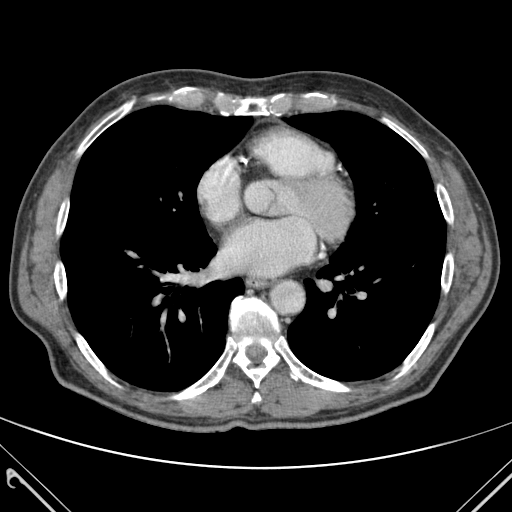
CT scan slice

{"lung": ["box(60, 106, 252, 391)", "box(285, 111, 445, 380)"], "bone": ["box(252, 393, 260, 401)", "box(57, 203, 68, 240)", "box(441, 255, 453, 291)", "box(396, 324, 433, 377)", "box(173, 297, 348, 399)", "box(221, 94, 291, 115)", "box(173, 87, 194, 93)", "box(437, 185, 453, 222)", "box(77, 335, 115, 384)", "box(54, 258, 66, 298)", "box(78, 101, 135, 153)", "box(381, 118, 426, 155)", "box(305, 93, 338, 103)"]}